512x512 px; Field of view 387x387 mm; Liver; CT scan slice
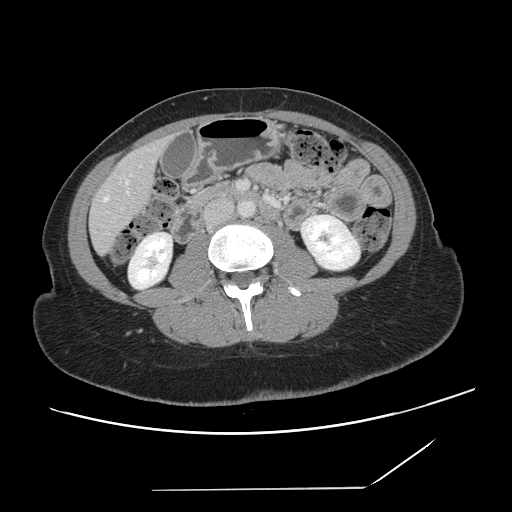
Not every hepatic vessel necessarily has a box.
3 hepatic vessel regions appear at (left=104, top=196, right=108, bottom=201), (left=127, top=192, right=128, bottom=194), (left=126, top=180, right=127, bottom=184).